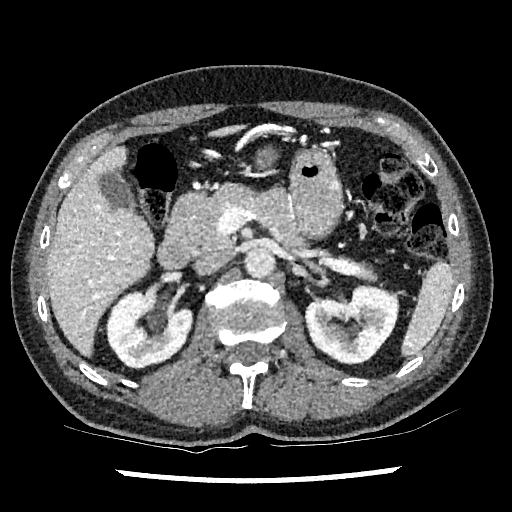 Image size 512x512 | CT scan slice
Kidney at x1=306 y1=287 x2=396 y2=362, x1=108 y1=293 x2=191 y2=366.
Liver at x1=210 y1=124 x2=247 y2=136, x1=47 y1=147 x2=153 y2=356.